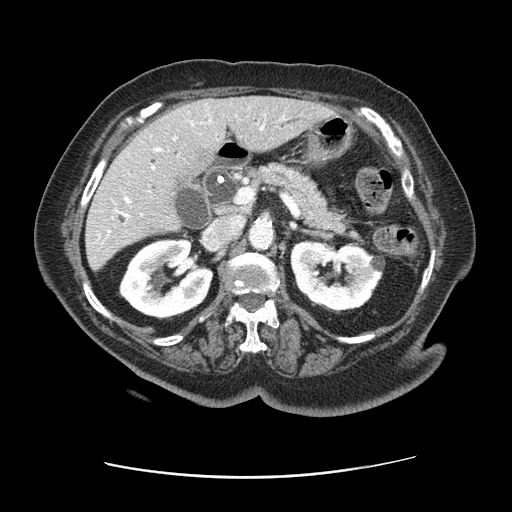

Computed tomography; 512x512
The pancreas lies within x1=256 y1=162 x2=363 y2=243.